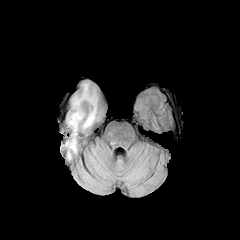
FLAIR MR image.
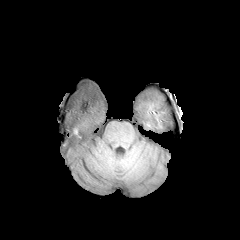
Same slice, T1-weighted MR image.
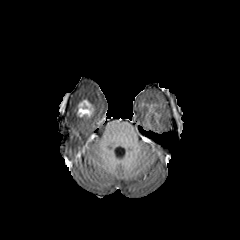
Same slice, post-contrast T1-weighted magnetic resonance.
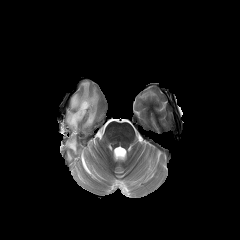
T2-weighted MR of the same slice.
The edema is bounded by <bbox>64, 84, 97, 161</bbox>. The enhancing tumor is bounded by <bbox>77, 100, 91, 116</bbox>.